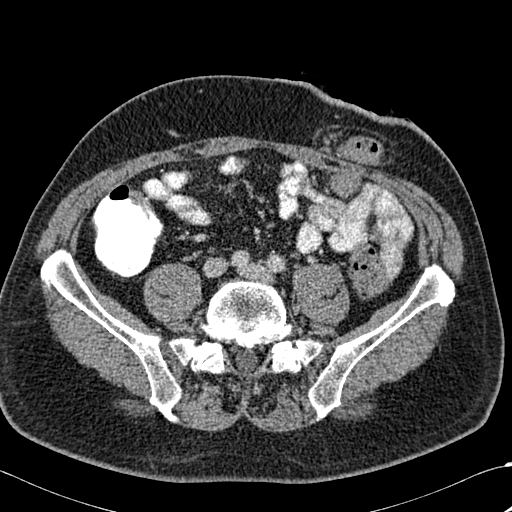 CT
3 bone regions appear at 41:250:181:421, 169:281:322:372, 308:265:454:418.